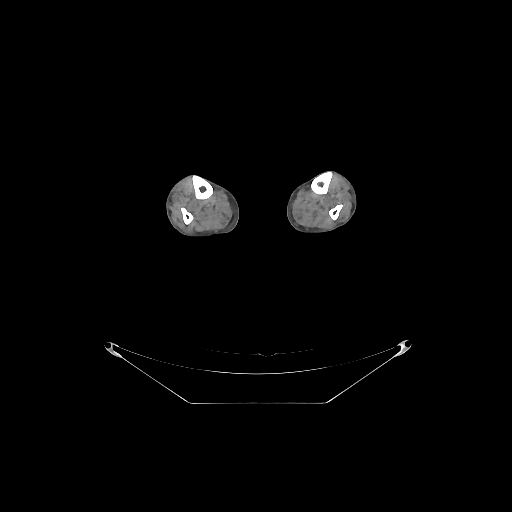
Computed tomography
Bone at (x1=192, y1=175, x2=212, y2=199), (x1=311, y1=172, x2=332, y2=194), (x1=329, y1=204, x2=342, y2=219), (x1=181, y1=207, x2=193, y2=224).